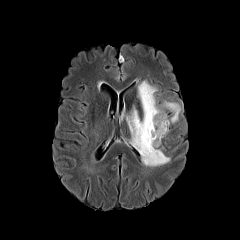
FLAIR MR image.
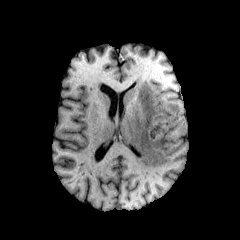
T1-weighted MRI.
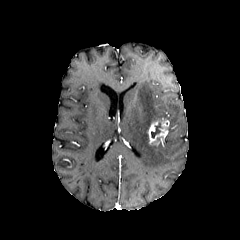
Same slice, post-contrast T1-weighted MRI.
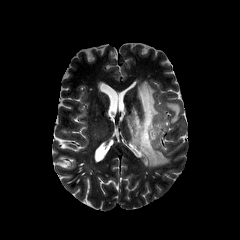
T2-weighted MRI.
non-enhancing tumor core: (153, 105, 174, 123), (151, 123, 161, 138) | enhancing tumor: (148, 118, 169, 146) | edema: (163, 102, 180, 123), (126, 82, 170, 167)